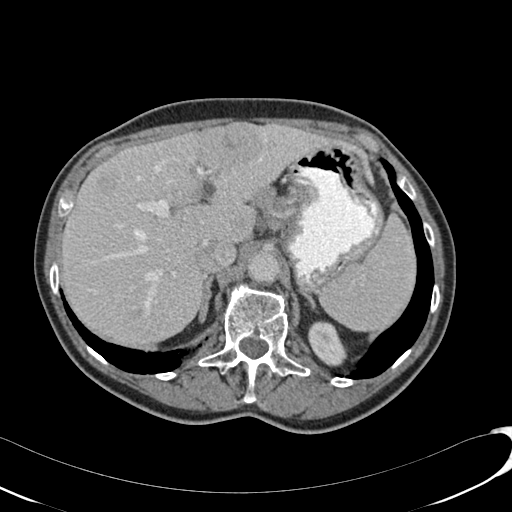
Abdomen | Image size 512x512 | CT slice
Annotated regions:
• liver: [x1=63, y1=122, x2=373, y2=345]
• liver lesion: [x1=132, y1=309, x2=140, y2=317], [x1=204, y1=124, x2=260, y2=168], [x1=99, y1=175, x2=111, y2=190]
• kidney: [x1=308, y1=320, x2=347, y2=369]